FLAIR MRI.
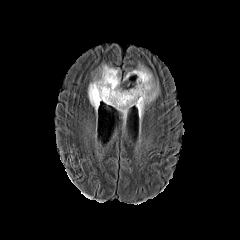
T1-weighted magnetic resonance.
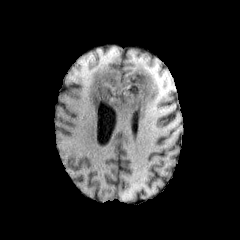
Post-contrast T1-weighted MR image.
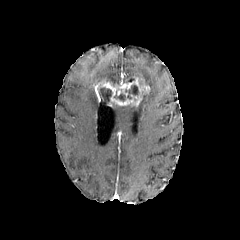
T2-weighted MR image.
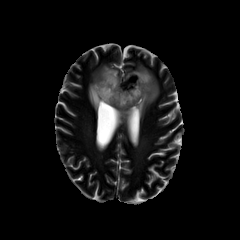
Head
{
  "edema": [
    "124, 64, 159, 122",
    "88, 64, 121, 115",
    "115, 104, 131, 115"
  ],
  "enhancing_tumor": [
    "93, 76, 150, 106"
  ],
  "non-enhancing_tumor_core": [
    "125, 85, 138, 99",
    "113, 88, 125, 101",
    "96, 84, 113, 104"
  ]
}